Image size 512x512. CT image. Slice 490/816.

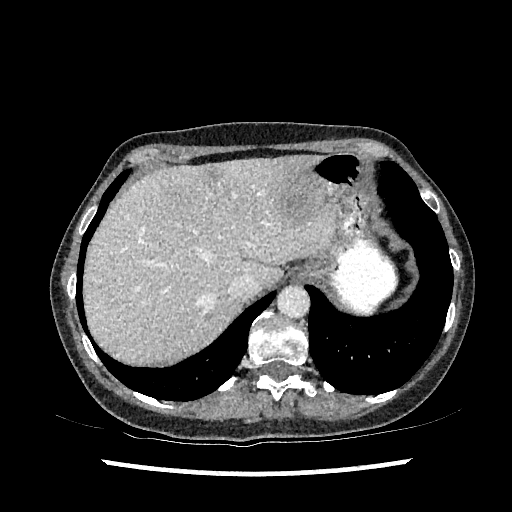
hepatic_lesion:
  - (204, 166, 220, 182)
  - (279, 158, 323, 223)
liver:
  - (84, 156, 341, 362)